CT scan slice 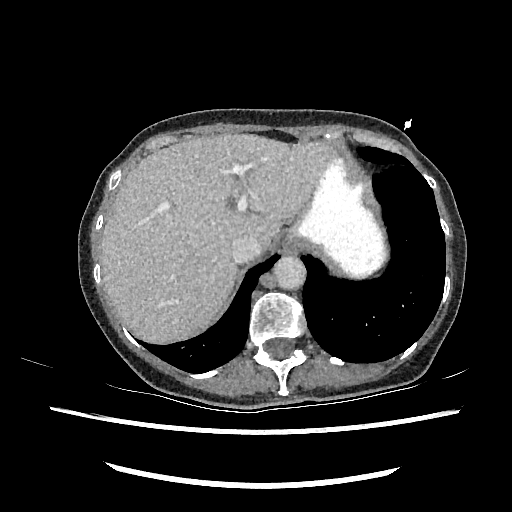
The liver is located at [101,134,331,342].